FLAIR MR.
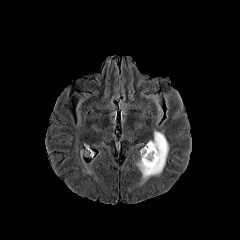
T1-weighted MR.
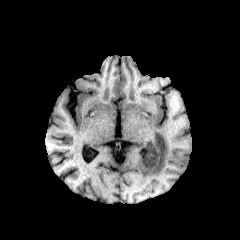
Post-contrast T1-weighted MR.
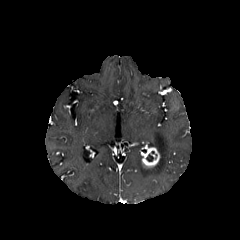
T2-weighted MR.
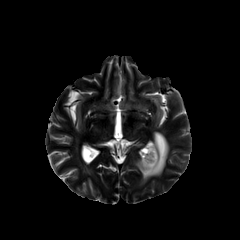
<segmentation>
  <enhancing_tumor>box=[141, 147, 159, 165]</enhancing_tumor>
  <edema>box=[137, 131, 169, 179]</edema>
  <non-enhancing_tumor_core>box=[145, 150, 157, 162]</non-enhancing_tumor_core>
</segmentation>